Image width 462 mm, Computed tomography, Slice 28/101 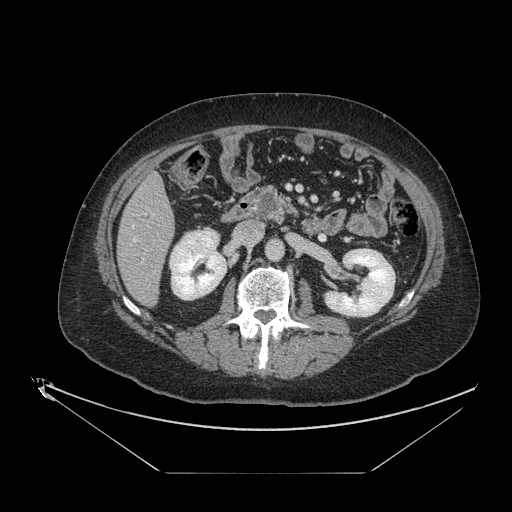
pancreas: rect(250, 186, 290, 222) | pancreatic tumor: rect(259, 192, 277, 215)